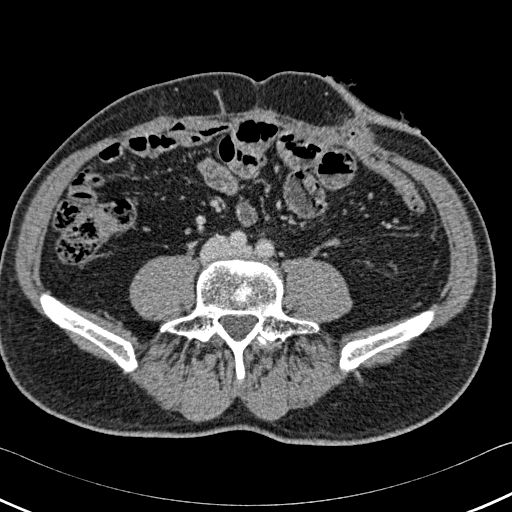 512x512 px, CT scan slice

bone:
  - rect(41, 295, 136, 370)
  - rect(340, 312, 432, 370)
  - rect(160, 259, 318, 381)